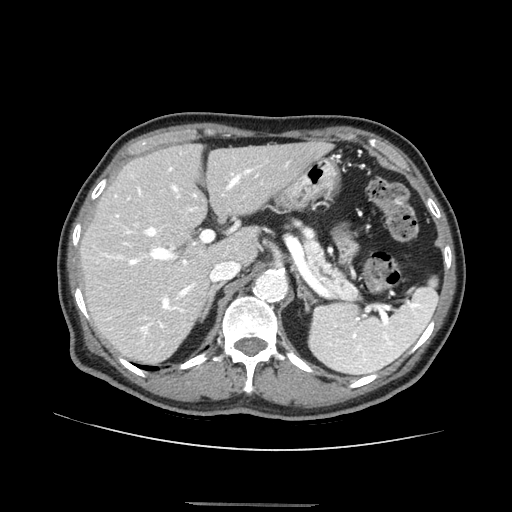
512x512; CT; Abdomen
Segmented structures:
* pancreas: <box>303,229,357,299</box>